CT slice

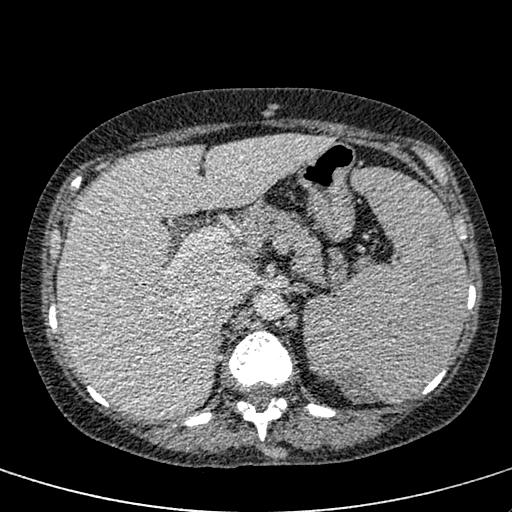
{
  "liver": [
    "(58,135,334,418)"
  ]
}